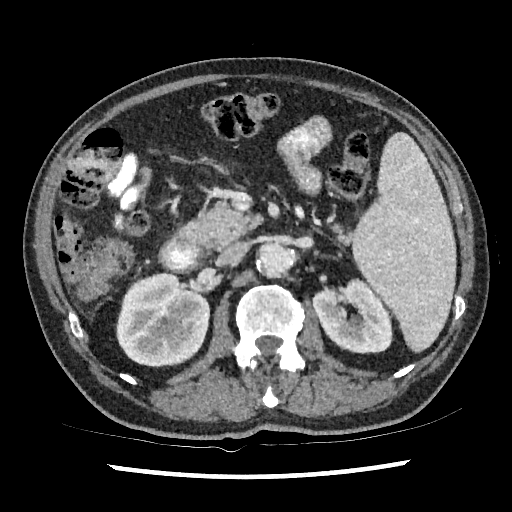
Computed tomography; 512x512
<segmentation>
  <kidney>117 273 209 365, 313 279 391 352</kidney>
</segmentation>